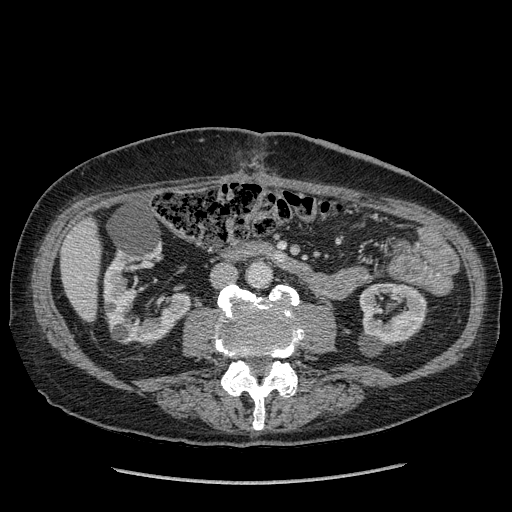 CT
kidney:
  - [126,294,189,341]
  - [360,284,426,344]
  - [104,252,135,327]
liver:
  - [60,218,100,322]